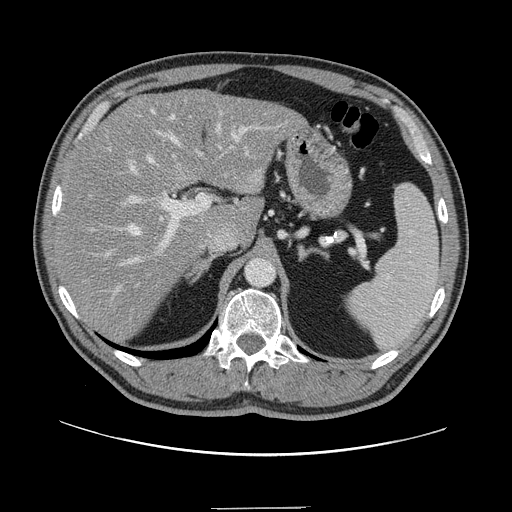 CT scan slice. Abdomen.
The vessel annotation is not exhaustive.
<segmentation partial="true">
  <hepatic_vessel shown="15" total="22">l=148, t=156, r=153, b=162; l=116, t=287, r=119, b=292; l=170, t=116, r=174, b=119; l=120, t=258, r=140, b=264; l=121, t=225, r=140, b=234; l=217, t=125, r=220, b=132; l=158, t=132, r=179, b=144; l=246, t=149, r=248, b=155; l=159, t=194, r=216, b=248; l=107, t=252, r=109, b=255; l=233, t=127, r=248, b=140; l=197, t=152, r=202, b=155; l=127, t=196, r=141, b=203; l=130, t=162, r=137, b=173; l=152, t=110, r=154, b=113</hepatic_vessel>
</segmentation>